Brain | Slice index 90
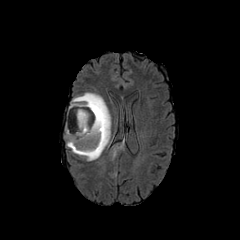
FLAIR MR image.
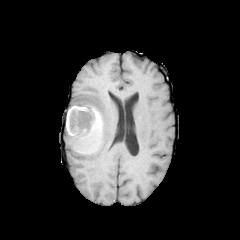
Same slice, T1-weighted MR image.
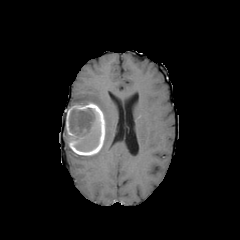
Post-contrast T1-weighted MR image.
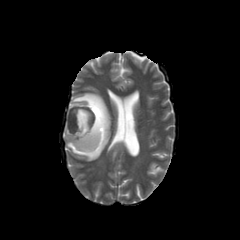
T2-weighted magnetic resonance.
Annotated regions:
• enhancing tumor: box(65, 103, 105, 155)
• edema: box(70, 92, 111, 161)
• non-enhancing tumor core: box(69, 108, 96, 136); box(77, 129, 99, 149)